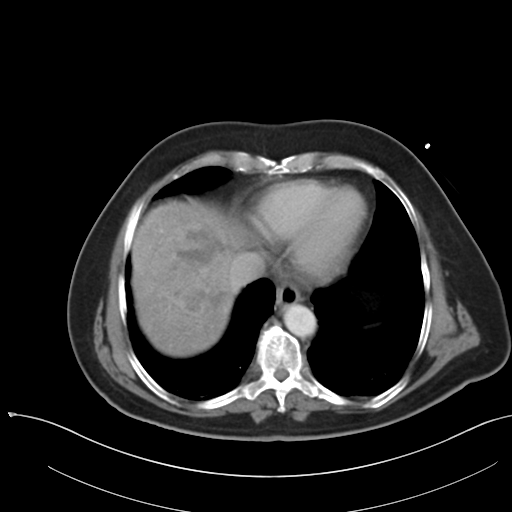 Image size 512x512. CT image. Liver.
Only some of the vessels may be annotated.
liver tumor: <box>147,222,231,336</box> | hepatic vessel: <box>158,229,162,231</box>, <box>280,225,285,230</box>, <box>230,260,250,289</box>, <box>241,257,245,259</box>